Abdomen, CT scan slice 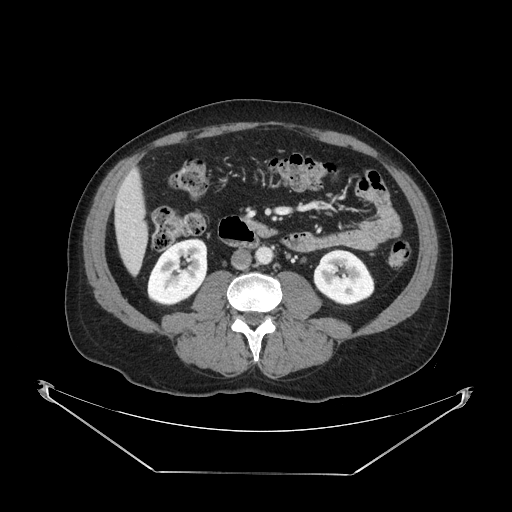 <segmentation>
  <pancreas>[243, 217, 278, 236]</pancreas>
</segmentation>